Head
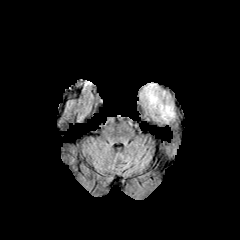
FLAIR MRI.
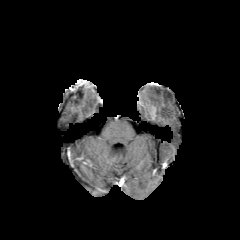
T1-weighted MRI.
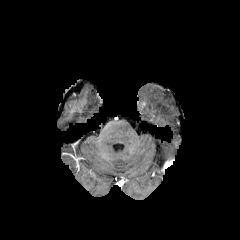
Same slice, post-contrast T1-weighted MRI.
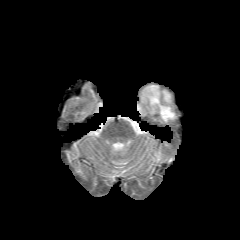
T2-weighted MR.
Edema: bounding box [x1=140, y1=83, x2=175, y2=122].